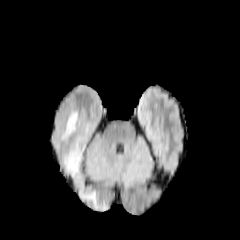
FLAIR MRI.
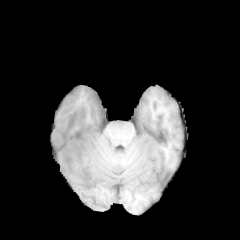
Same slice, T1-weighted MR image.
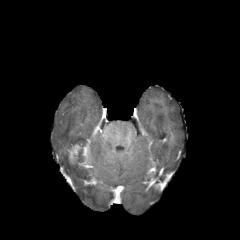
Same slice, post-contrast T1-weighted MRI.
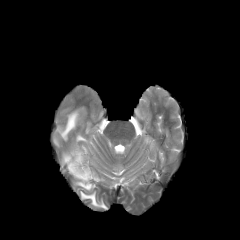
T2-weighted MR of the same slice.
240x240 px
<segmentation>
  <enhancing_tumor>(67, 143, 81, 161)</enhancing_tumor>
  <edema>(60, 146, 105, 208), (61, 111, 78, 138)</edema>
</segmentation>